Field of view 240x240 mm; Head
FLAIR MR.
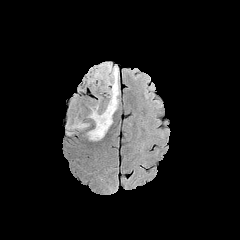
T1-weighted magnetic resonance.
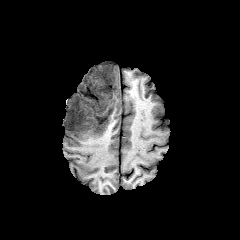
Post-contrast T1-weighted MRI.
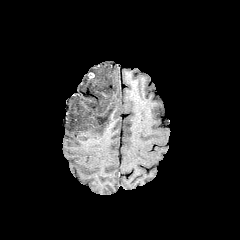
T2-weighted MRI.
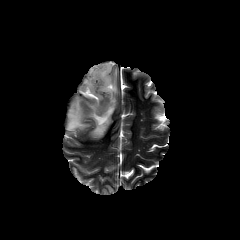
Non-enhancing tumor core = (87,71,110,82).
Edema = (92,64,108,72), (68,64,119,140).